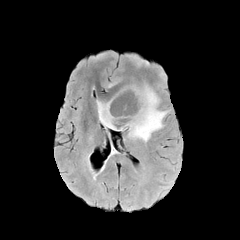
FLAIR MR.
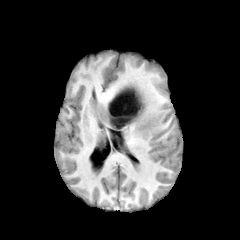
T1-weighted MRI.
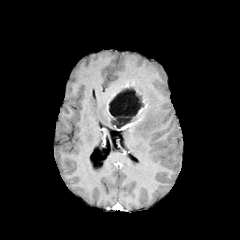
Post-contrast T1-weighted MR image of the same slice.
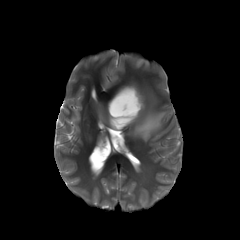
T2-weighted MR image of the same slice.
Brain; Image size 240x240
Segmented structures:
• non-enhancing tumor core: region(106, 86, 142, 129)
• edema: region(97, 100, 113, 129); region(128, 89, 167, 141)